512x512 | Liver | CT scan slice

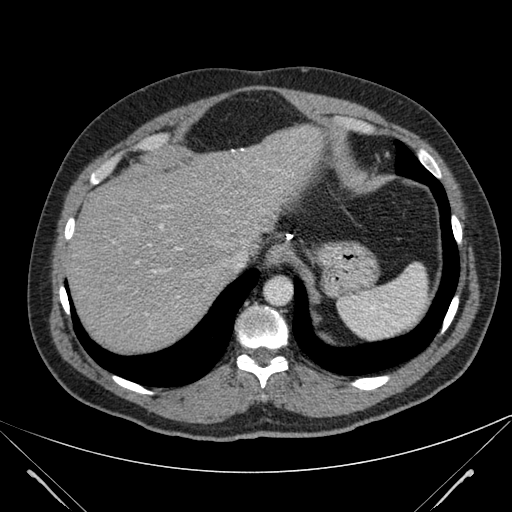 Annotated regions:
• liver: (65, 127, 347, 353)